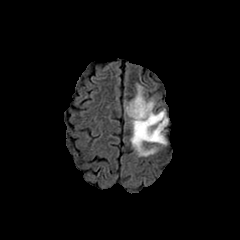
FLAIR MRI.
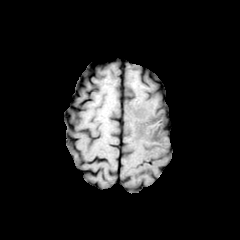
Same slice, T1-weighted MRI.
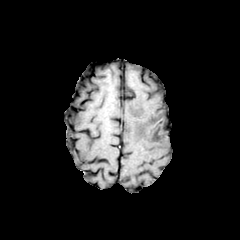
Post-contrast T1-weighted MR.
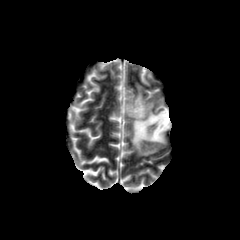
T2-weighted magnetic resonance.
240x240 px | Head
Edema — 125 85 167 156.
Non-enhancing tumor core — 142 114 167 131, 146 128 161 139.